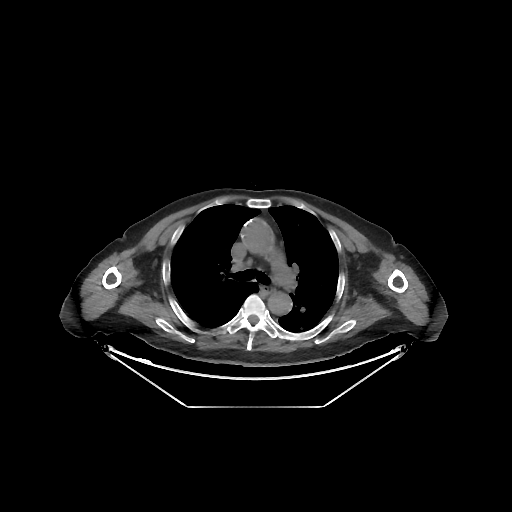
CT, Image size 512x512, Chest
Bone — bbox=[247, 199, 270, 207]; bbox=[315, 320, 355, 343]; bbox=[102, 266, 121, 289]; bbox=[156, 318, 194, 342]; bbox=[224, 295, 332, 349]; bbox=[170, 299, 191, 327]; bbox=[388, 269, 407, 292]; bbox=[337, 275, 344, 297].
Lung — bbox=[268, 205, 338, 332]; bbox=[171, 204, 270, 328].